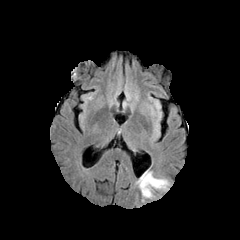
FLAIR MR.
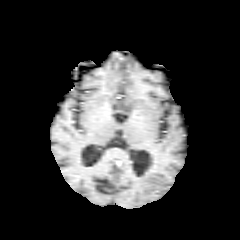
Same slice, T1-weighted MR image.
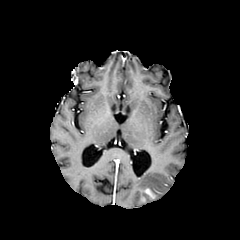
Same slice, post-contrast T1-weighted MRI.
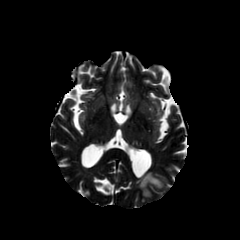
T2-weighted MR image.
240x240 px, Brain
Annotated regions:
- edema: box(136, 169, 169, 197)